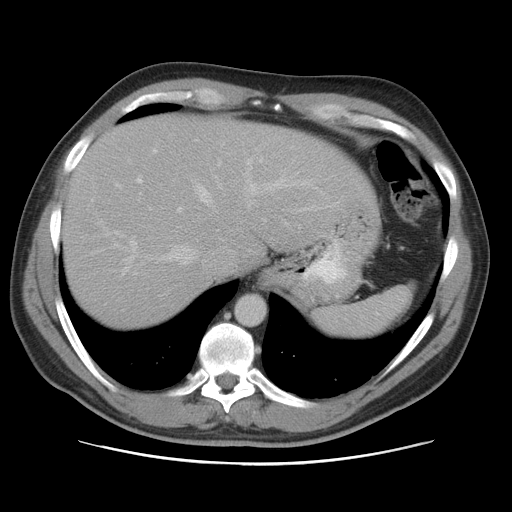 Abdomen; CT
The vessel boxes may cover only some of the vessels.
hepatic vessel: box=[249, 202, 251, 204]; box=[178, 207, 181, 211]; box=[125, 240, 136, 261]; box=[246, 158, 258, 194]; box=[136, 177, 141, 182]; box=[161, 246, 194, 264]; box=[195, 183, 212, 205]; box=[258, 158, 262, 161]